240x240 px
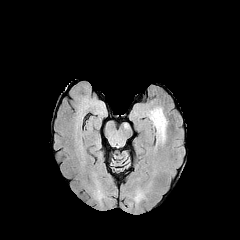
FLAIR magnetic resonance.
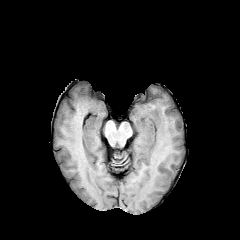
T1-weighted magnetic resonance.
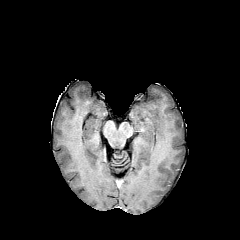
Post-contrast T1-weighted magnetic resonance.
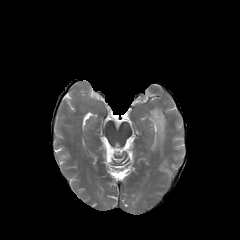
T2-weighted magnetic resonance.
edema: bbox=[145, 106, 167, 149]